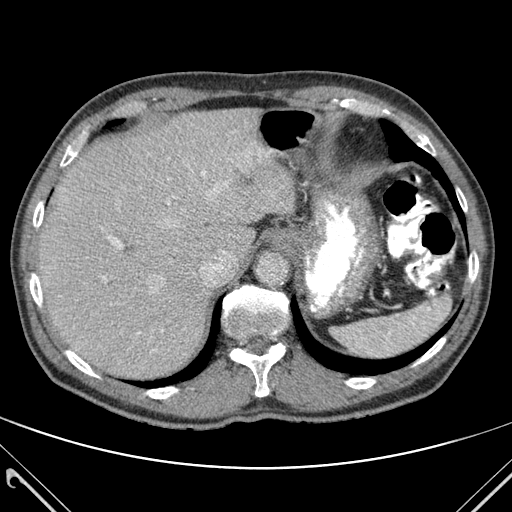 Image size 512x512, Liver, CT
<segmentation>
  <focal_liver_lesion>232,168,254,186</focal_liver_lesion>
  <lung>380,119,464,227; 138,303,220,387; 291,299,449,374</lung>
  <liver>39,109,293,379</liver>
  <bone>413,132,434,154; 416,338,445,363; 33,202,43,227; 147,387,177,398; 30,273,41,305; 60,146,76,166; 346,378,374,388; 223,286,288,336; 469,253,478,280; 456,189,467,211; 66,351,97,377; 230,343,284,396</bone>
</segmentation>